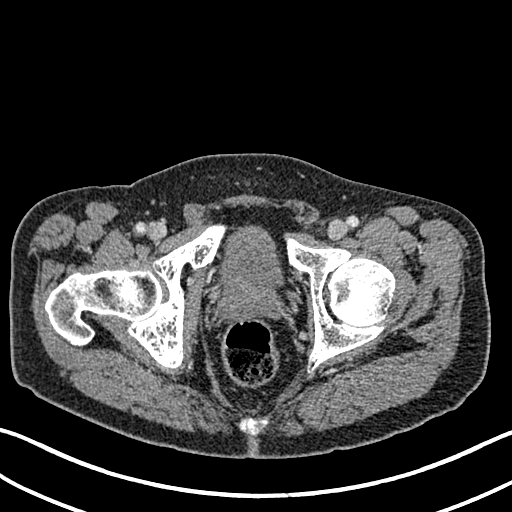 CT scan slice | Image size 512x512 | Lower abdomen
Urinary bladder: bounding box region(218, 231, 283, 299).